CT, Slice 190/410, 512x512 px, Field of view 365x365 mm
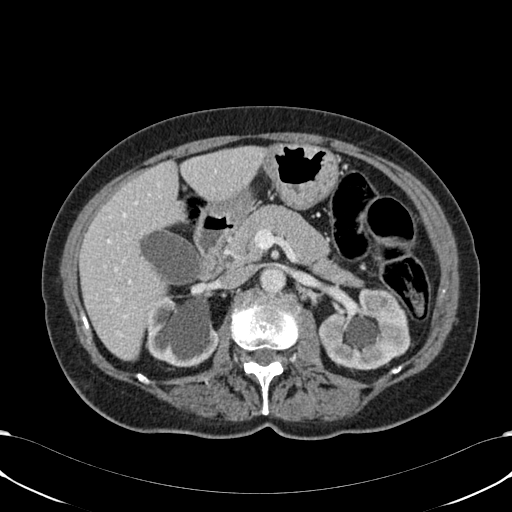

Segmented structures:
* kidney: (left=319, top=290, right=409, bottom=369), (left=148, top=281, right=219, bottom=366)
* liver: (left=80, top=147, right=267, bottom=359)